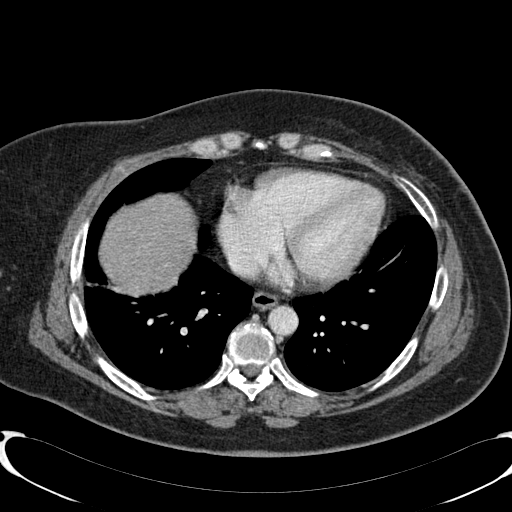

Computed tomography | Image size 512x512
{
  "liver": [
    "x1=99 y1=196 x2=194 y2=289"
  ]
}